Slice 68/155
FLAIR MRI.
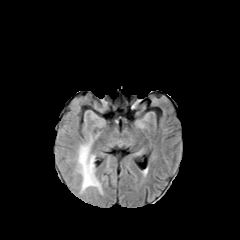
T1-weighted magnetic resonance.
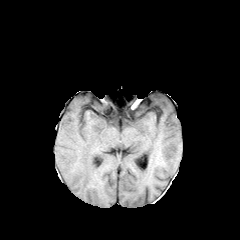
Post-contrast T1-weighted MRI.
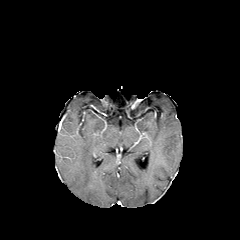
T2-weighted MR image.
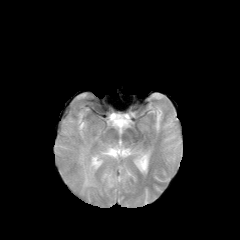
Edema = (x1=76, y1=139, x2=101, y2=193).